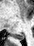
Magnetic resonance

{
  "posterior_hippocampus": [
    "box(16, 33, 24, 40)"
  ]
}